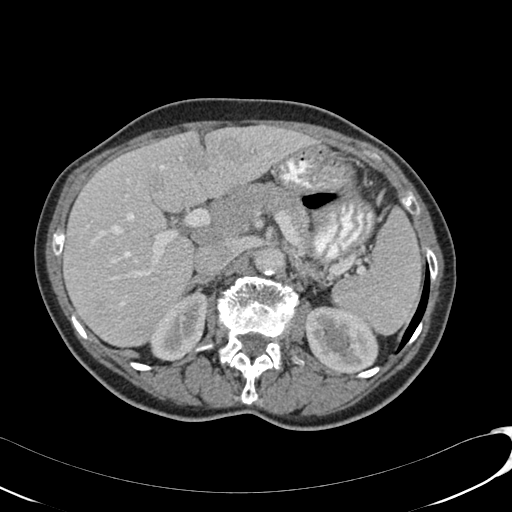

Liver; CT slice
5 hepatic lesion regions are located at [x1=187, y1=148, x2=207, y2=173], [x1=65, y1=236, x2=73, y2=245], [x1=96, y1=309, x2=104, y2=319], [x1=148, y1=176, x2=161, y2=190], [x1=214, y1=136, x2=253, y2=166]. 2 kidney regions appear at [x1=305, y1=307, x2=377, y2=372], [x1=152, y1=292, x2=207, y2=360]. The liver lies within [x1=64, y1=126, x2=321, y2=345].